Field of view 381 mm wide, 1.50 mm slice spacing; CT image; 512x512
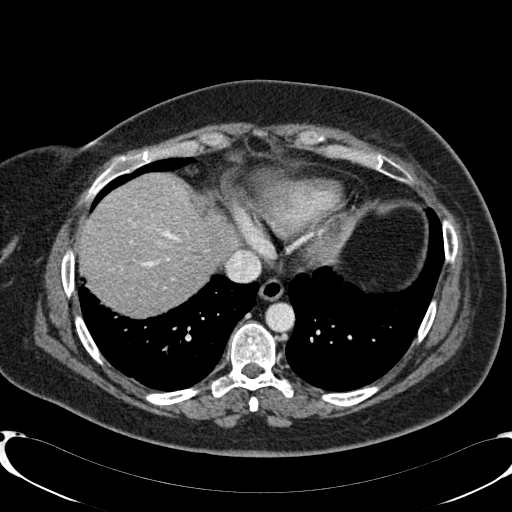
{"liver": ["rect(80, 174, 240, 313)"]}